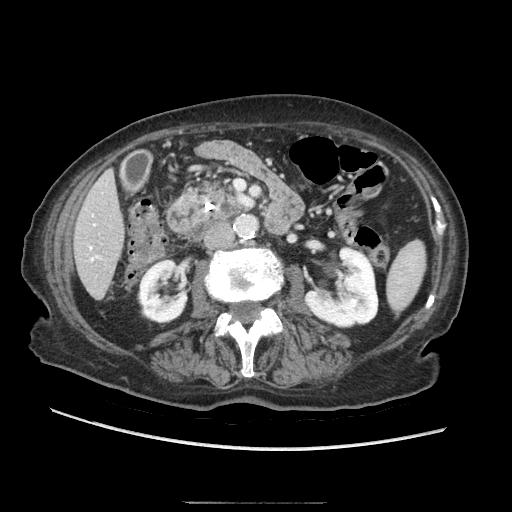
Abdomen; CT image
Pancreas: rect(197, 181, 245, 217).